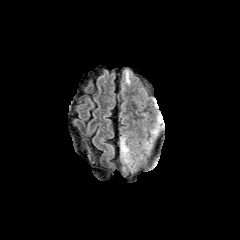
FLAIR magnetic resonance.
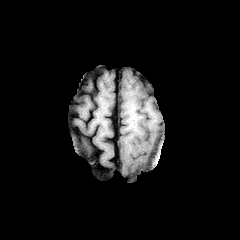
T1-weighted magnetic resonance.
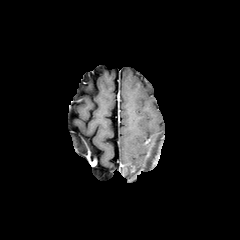
Post-contrast T1-weighted magnetic resonance.
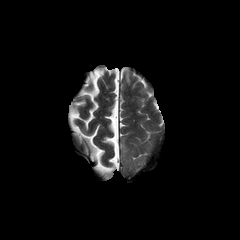
T2-weighted MR image.
Brain
* edema: box=[124, 70, 129, 82]